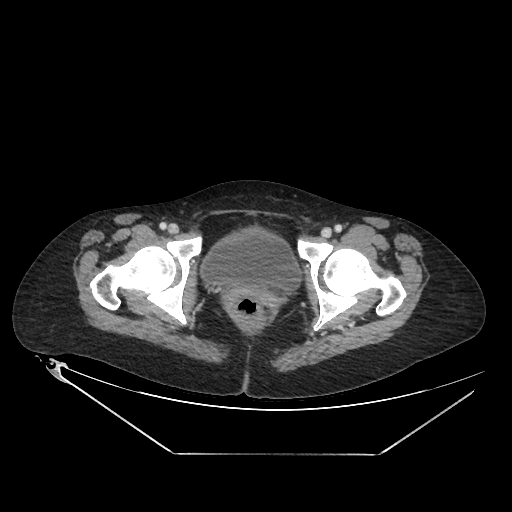
CT image
The urinary bladder appears at rect(199, 228, 302, 294).